CT slice 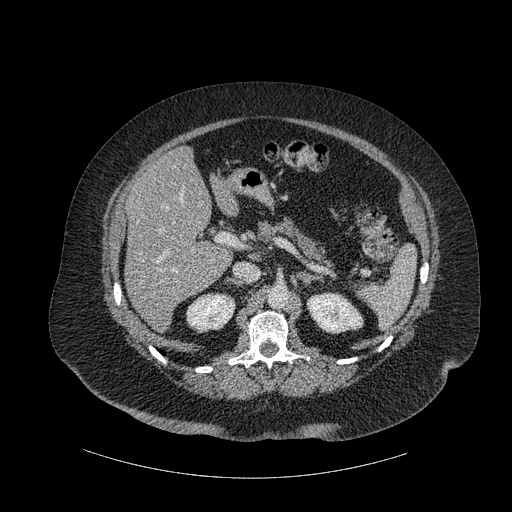 Liver: bounding box region(213, 185, 238, 215); region(125, 146, 232, 331).
Bone: bounding box region(149, 346, 165, 363); region(337, 357, 356, 364); region(378, 336, 392, 351); region(420, 264, 428, 283); region(114, 283, 120, 304); region(196, 366, 212, 372); region(229, 311, 302, 367).
Kidney: bounding box region(187, 294, 234, 330); region(307, 293, 362, 332).